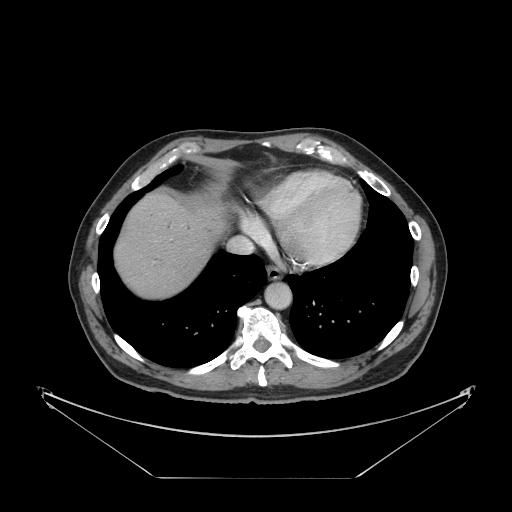
Computed tomography

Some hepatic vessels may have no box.
Hepatic vessel = [x1=231, y1=237, x2=252, y2=252], [x1=243, y1=226, x2=251, y2=236].